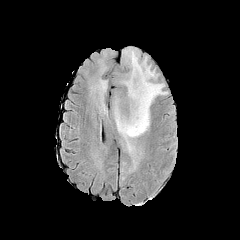
FLAIR MR.
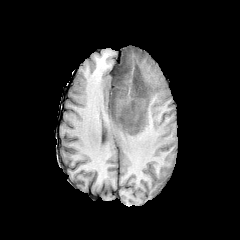
T1-weighted MR.
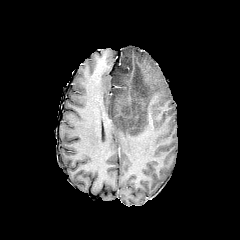
Post-contrast T1-weighted MR image.
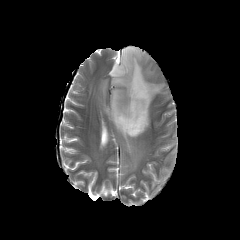
Same slice, T2-weighted MR.
Image size 240x240; Head
<segmentation>
  <non-enhancing_tumor_core>113 70 146 127, 122 54 129 69</non-enhancing_tumor_core>
  <edema>112 82 134 115, 110 47 166 171</edema>
</segmentation>